CT slice, Field of view 370x370 mm, Slice index 40
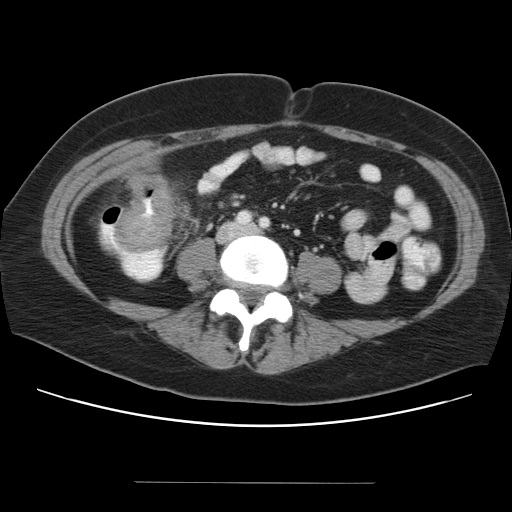 • colon tumor: 119 173 171 248